Abdomen, CT, Image size 512x512, Field of view 413x413 mm, Slice 55/98

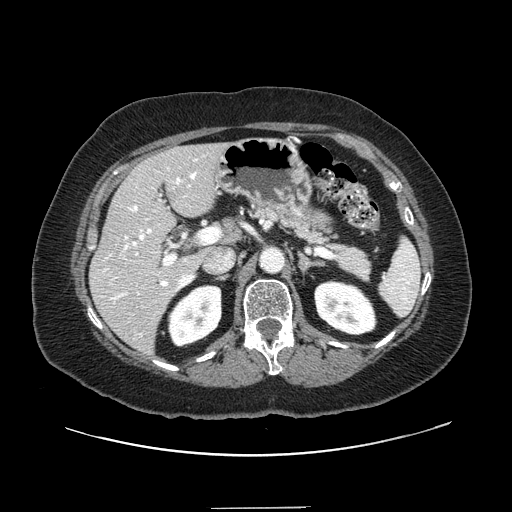
pancreas:
  - 249 201 372 280